CT slice
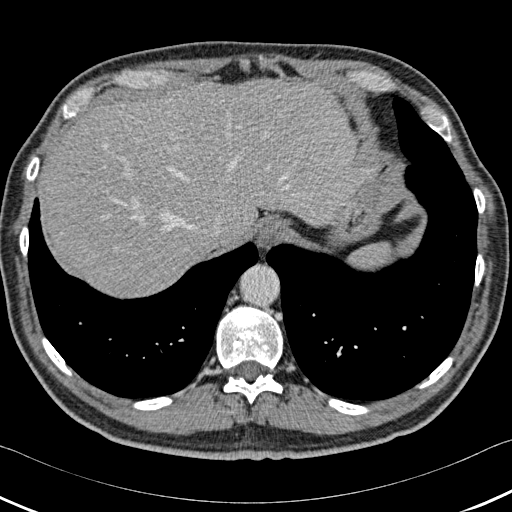
liver: x1=39, y1=79, x2=371, y2=296 | bone: x1=134, y1=397, x2=171, y2=410; x1=429, y1=113, x2=451, y2=141; x1=224, y1=374, x2=282, y2=403; x1=474, y1=188, x2=484, y2=213; x1=329, y1=399, x2=368, y2=415; x1=26, y1=157, x2=38, y2=180; x1=20, y1=227, x2=28, y2=255; x1=217, y1=307, x2=282, y2=369; x1=419, y1=357, x2=452, y2=388; x1=475, y1=254, x2=484, y2=285; x1=42, y1=338, x2=71, y2=375 | lung: x1=28, y1=197, x2=259, y2=399; x1=265, y1=94, x2=478, y2=403